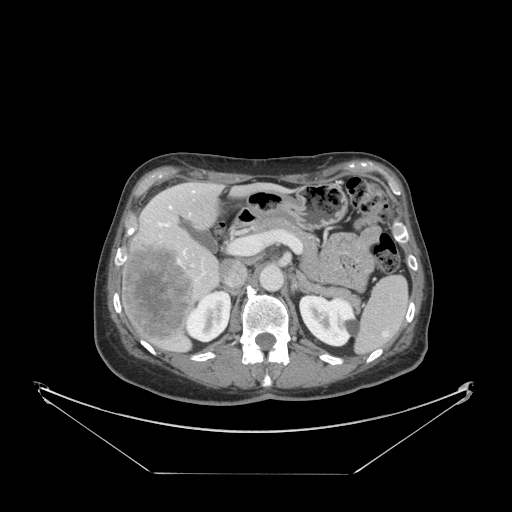
CT scan slice

Spleen = box=[356, 277, 409, 352].